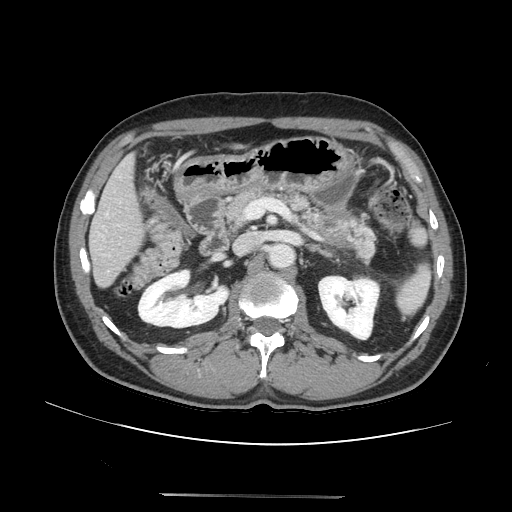

Computed tomography
Pancreas: bounding box x1=327 y1=219 x2=376 y2=262, x1=228 y1=188 x2=325 y2=233.
Pancreatic tumor: bounding box x1=316 y1=214 x2=353 y2=239.